Brain; 240x240
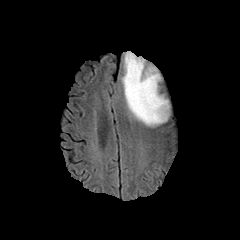
FLAIR magnetic resonance.
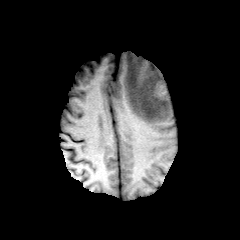
T1-weighted MR image.
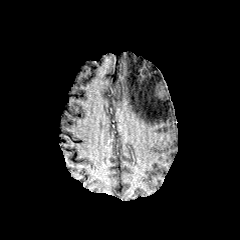
Same slice, post-contrast T1-weighted MR image.
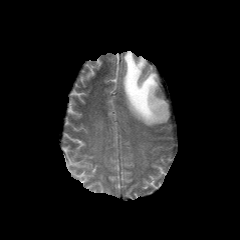
T2-weighted MR of the same slice.
Annotated regions:
• edema: (x1=121, y1=51, x2=169, y2=126)